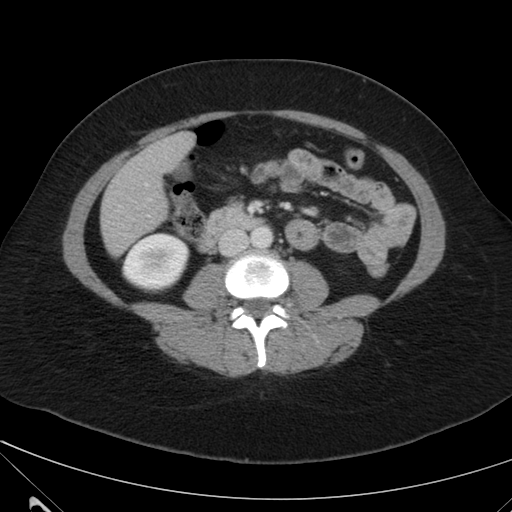 CT image
<segmentation>
  <liver>box=[101, 132, 193, 255]</liver>
  <kidney>box=[124, 235, 186, 287]</kidney>
</segmentation>